Liver, CT slice, Slice 120 of 161

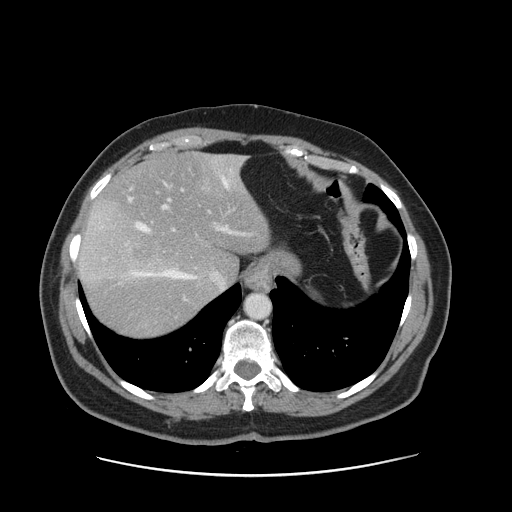
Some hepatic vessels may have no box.
Hepatic vessel: bounding box (223,178,228,186), (184,297,185,298), (163,198,170,208), (241,157,243,159), (130,271,151,275), (216,225,237,233), (186,274,193,278), (162,270,175,275), (182,189,183,190).